FLAIR MRI.
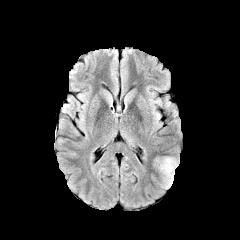
T1-weighted magnetic resonance.
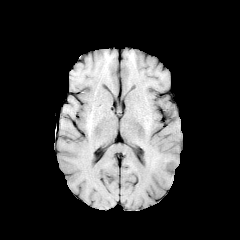
Post-contrast T1-weighted magnetic resonance.
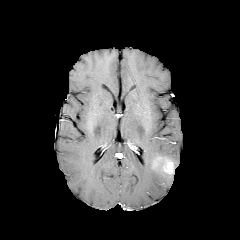
T2-weighted MR.
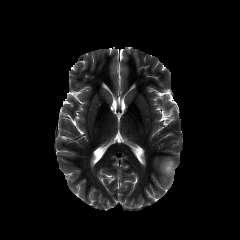
Brain | Image size 240x240
{"edema": ["158,157,177,188"], "enhancing_tumor": ["163,161,174,174"]}